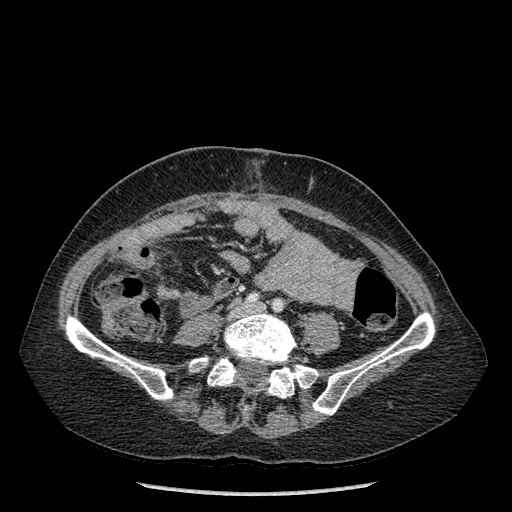
Computed tomography
Bone: box(224, 312, 295, 364); box(207, 357, 238, 386); box(189, 357, 208, 371); box(261, 365, 318, 398); box(312, 312, 434, 415); box(65, 315, 172, 400).